Brain, Slice 91 of 155, Image size 240x240
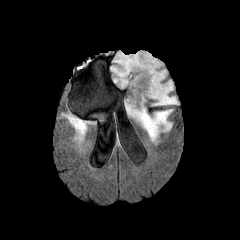
FLAIR magnetic resonance.
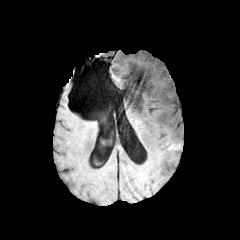
T1-weighted MR image.
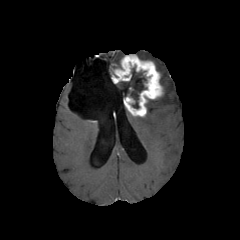
Post-contrast T1-weighted MR image.
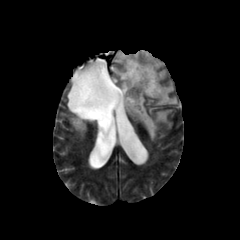
T2-weighted MR.
Enhancing tumor = (x1=112, y1=54, x2=161, y2=115).
Non-enhancing tumor core = (x1=119, y1=68, x2=146, y2=108).
Edema = (x1=110, y1=51, x2=124, y2=74), (x1=70, y1=118, x2=87, y2=136), (x1=132, y1=109, x2=172, y2=141), (x1=138, y1=51, x2=178, y2=106).